CT

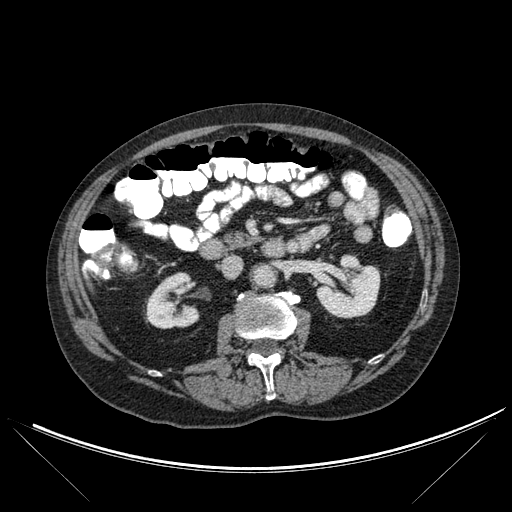

kidney:
  - l=317, t=255, r=379, b=317
  - l=147, t=273, r=198, b=328
bone:
  - l=236, t=292, r=299, b=338
  - l=248, t=353, r=281, b=399